Computed tomography
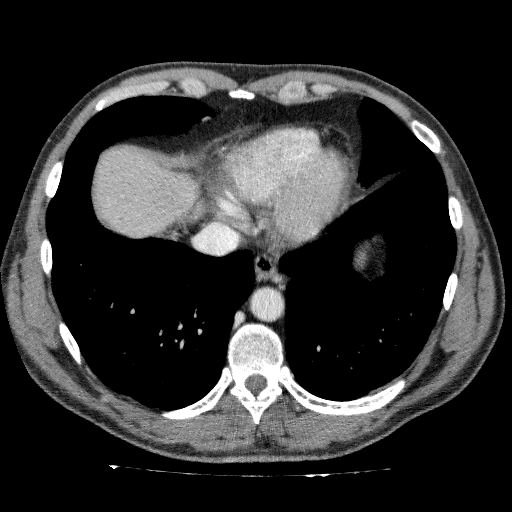
Liver: bounding box 93 147 198 238.